Slice index 123. Brain. Field of view 240x240 mm.
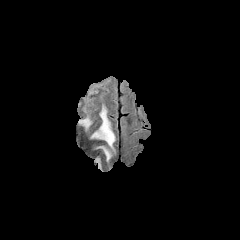
FLAIR MRI.
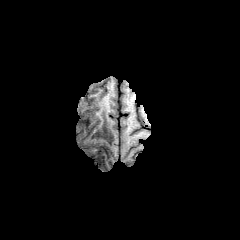
T1-weighted MRI.
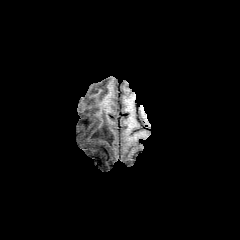
Same slice, post-contrast T1-weighted magnetic resonance.
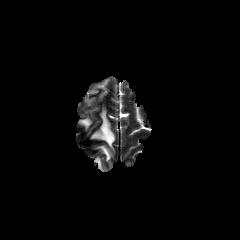
T2-weighted magnetic resonance.
Edema: bounding box rect(80, 115, 92, 129); rect(91, 105, 115, 161).